Slice index 45. Image size 512x512. Field of view 500 mm wide, 2.50 mm slice spacing. CT slice. Abdomen.

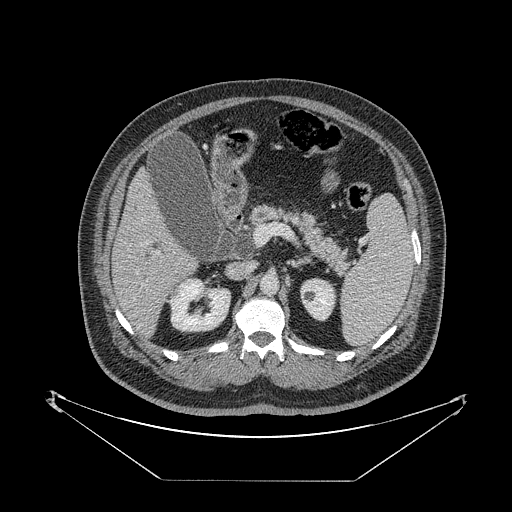
<segmentation>
  <pancreas>[251,206,347,271]</pancreas>
</segmentation>